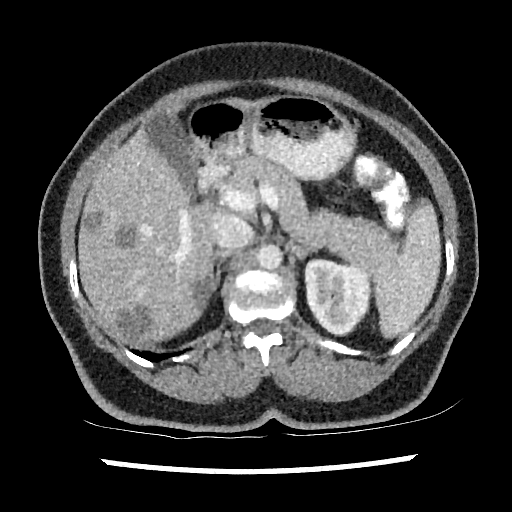
512x512 px, CT scan slice
Liver lesion — <box>115,226,135,247</box>, <box>116,306,153,342</box>, <box>82,211,101,231</box>, <box>193,278,208,309</box>.
Kidney — <box>306,260,368,333</box>.
Liver — <box>230,100,264,108</box>, <box>164,101,184,120</box>, <box>78,127,214,343</box>.